CT; Image width 472 mm; Slice index 93
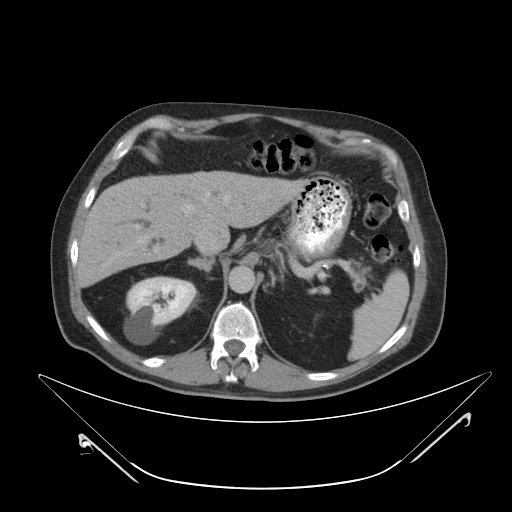
The pancreas is at <bbox>354, 264, 363, 276</bbox>.